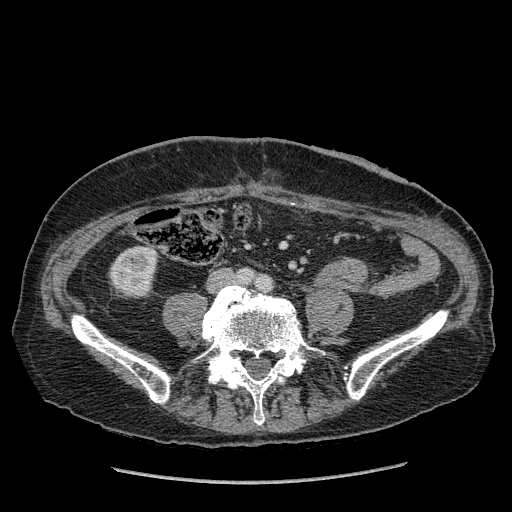

Abdomen. CT scan slice.

Kidney = (110, 246, 156, 295).